CT slice, 512x512 px, Field of view 434 mm wide, 1.00 mm slice spacing

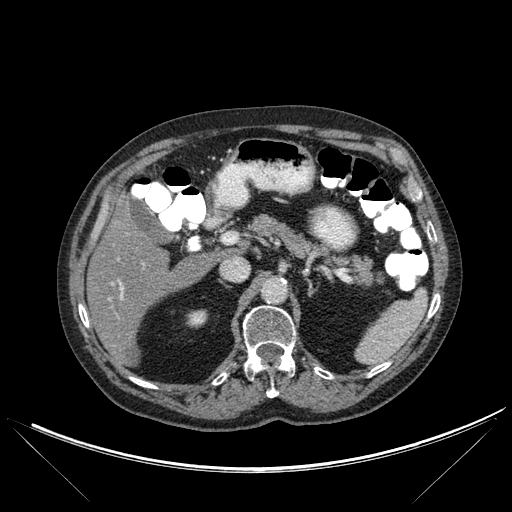

9 bone regions appear at bbox=[427, 225, 436, 240]; bbox=[428, 294, 439, 317]; bbox=[243, 306, 295, 373]; bbox=[267, 387, 278, 397]; bbox=[314, 367, 332, 378]; bbox=[130, 377, 156, 388]; bbox=[368, 362, 390, 376]; bbox=[212, 373, 226, 384]; bbox=[79, 304, 88, 326]. The focal liver lesion is at bbox=[127, 346, 138, 362]. 2 liver regions are located at bbox=[87, 202, 213, 365]; bbox=[215, 247, 245, 262]. The kidney lies within bbox=[188, 311, 205, 324].